Liver | Slice 76/135 | Image size 512x512 | Computed tomography

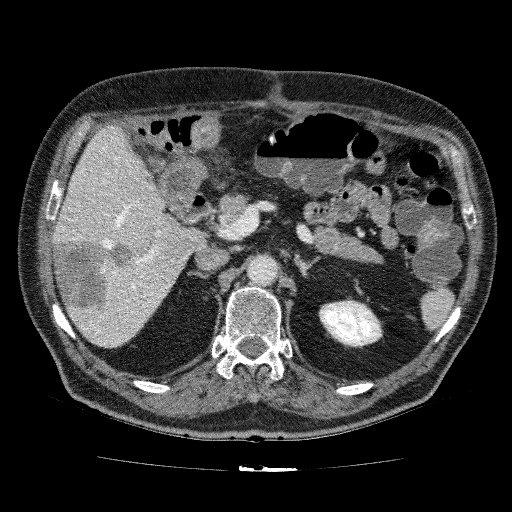 {"liver": ["box(50, 123, 207, 348)"], "kidney": ["box(319, 300, 381, 346)"], "liver_lesion": ["box(51, 231, 151, 312)", "box(155, 243, 177, 269)", "box(142, 169, 153, 185)"]}